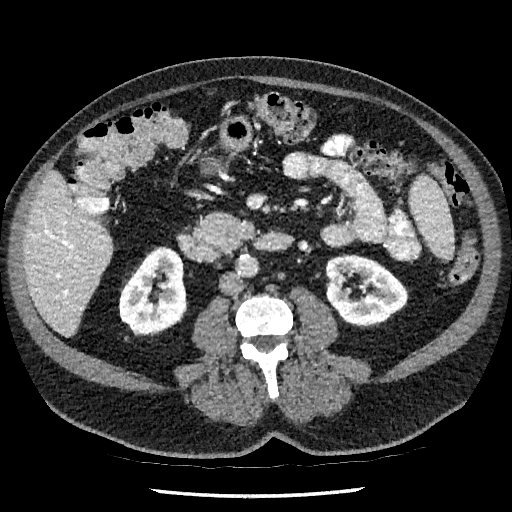 CT scan slice | 512x512
Liver at l=24, t=170, r=111, b=335.
Kidney at l=120, t=250, r=185, b=333; l=326, t=256, r=406, b=324.